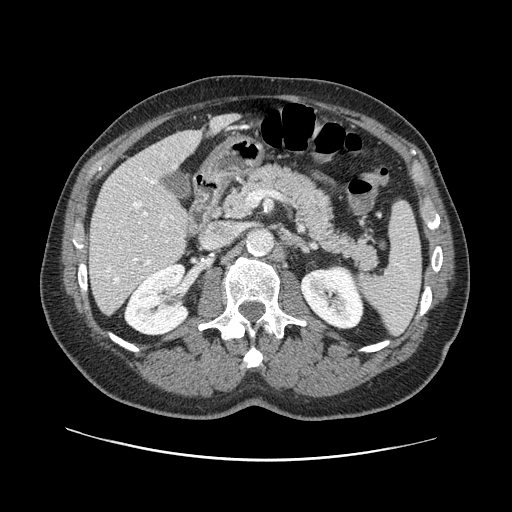
CT image

Pancreas = bbox=[220, 164, 379, 273].